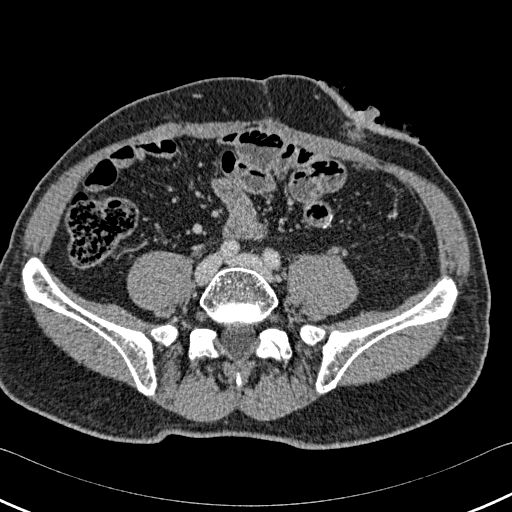

CT.

Bone at l=23, t=258, r=177, b=394; l=236, t=373, r=241, b=386; l=189, t=329, r=218, b=359; l=256, t=329, r=291, b=359; l=300, t=325, r=327, b=345; l=200, t=267, r=277, b=323; l=316, t=278, r=456, b=392.